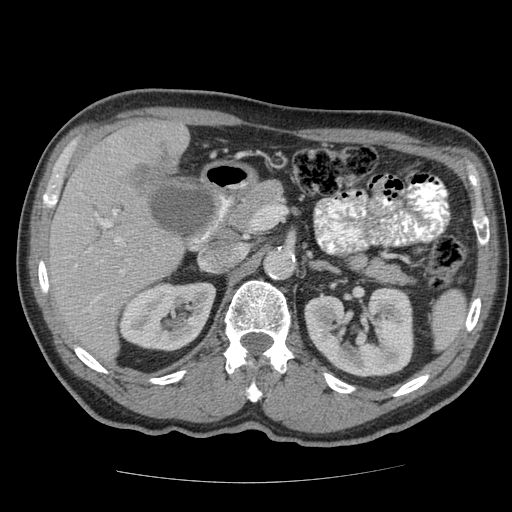
Image size 512x512, Abdomen, Computed tomography
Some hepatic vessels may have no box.
{"liver_tumor": ["l=134, t=145, r=171, b=192"], "hepatic_vessel": ["l=112, t=210, r=116, b=214", "l=86, t=247, r=91, b=252", "l=99, t=220, r=109, b=227", "l=119, t=271, r=123, b=273", "l=90, t=296, r=100, b=307"]}